FLAIR MR.
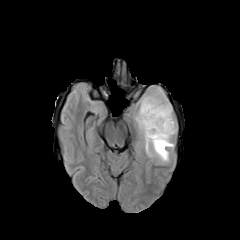
T1-weighted magnetic resonance.
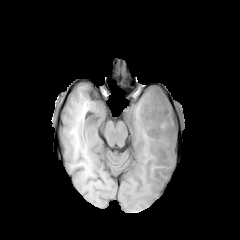
Post-contrast T1-weighted magnetic resonance.
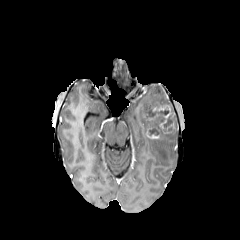
T2-weighted MRI.
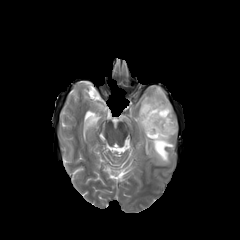
Brain
Edema: bounding box [130, 85, 177, 165].
Non-enhancing tumor core: bounding box [139, 85, 177, 138].